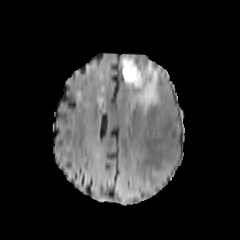
FLAIR MRI.
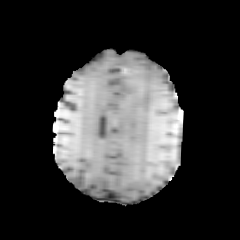
T1-weighted MRI.
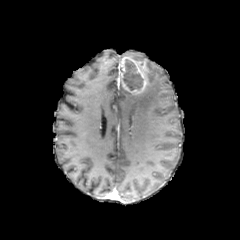
Post-contrast T1-weighted MRI.
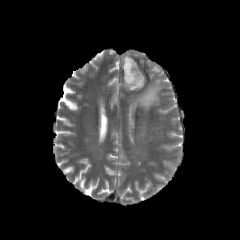
T2-weighted magnetic resonance.
240x240 px
Enhancing tumor — (left=120, top=55, right=147, bottom=94).
Non-enhancing tumor core — (left=123, top=58, right=143, bottom=91).
Edema — (left=127, top=61, right=160, bottom=113).